MR image | Medial temporal lobe | Slice 16/41 | Field of view 35x44 mm 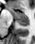

The anterior hippocampus lies within l=9, t=7, r=28, b=18. The posterior hippocampus is bounded by l=17, t=19, r=28, b=26.